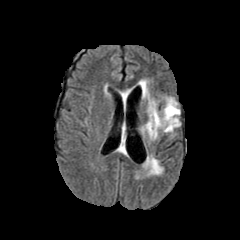
FLAIR MRI.
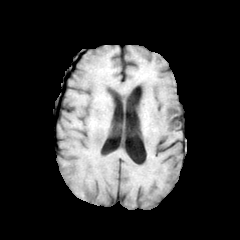
T1-weighted MRI.
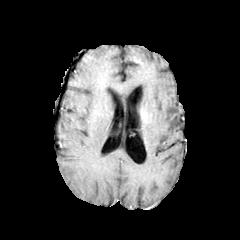
Post-contrast T1-weighted magnetic resonance.
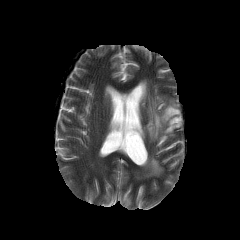
T2-weighted magnetic resonance.
Brain | 240x240
<segmentation>
  <edema>120, 92, 128, 109; 145, 157, 162, 175; 139, 80, 180, 140</edema>
  <non-enhancing_tumor_core>168, 108, 177, 113</non-enhancing_tumor_core>
</segmentation>